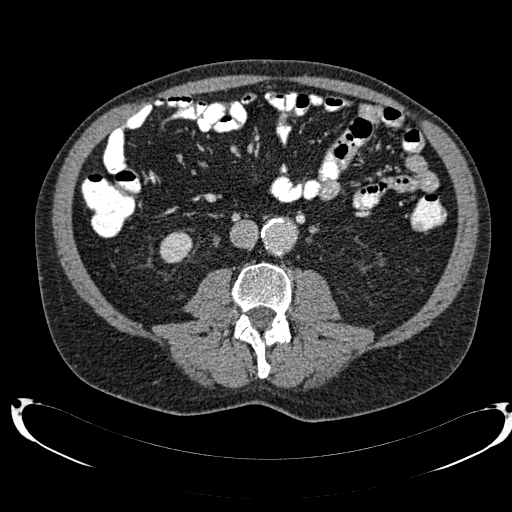 Image size 512x512, CT image
Kidney at bbox(160, 243, 190, 262).